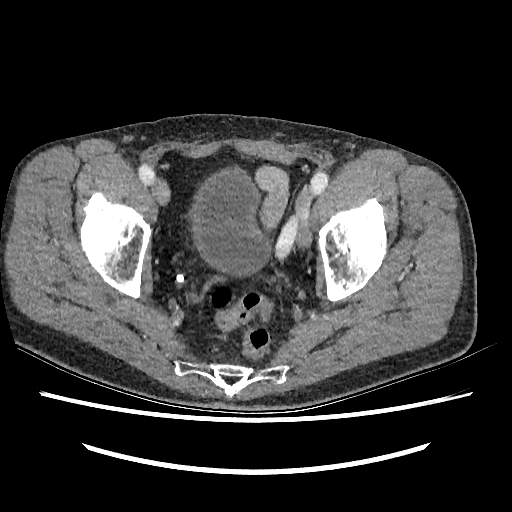

CT scan slice
urinary_bladder:
  - {"x1": 194, "y1": 172, "x2": 269, "y2": 274}